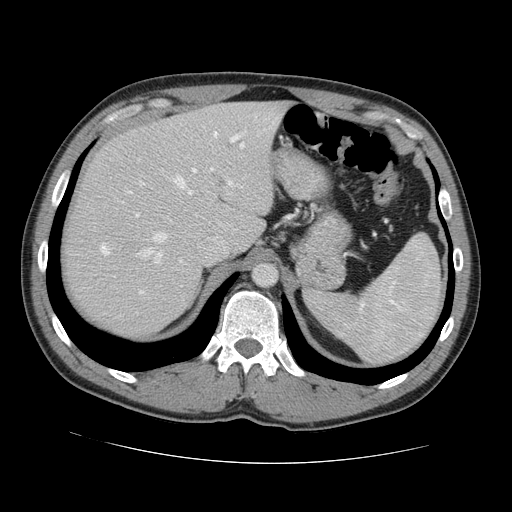
Computed tomography; Image size 512x512; Abdomen
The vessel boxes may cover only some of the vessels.
Most prominent 15 of 30 hepatic vessel regions: bounding box (139, 248, 152, 258), (186, 190, 192, 194), (229, 130, 246, 141), (138, 181, 144, 186), (153, 232, 165, 242), (116, 199, 123, 202), (249, 113, 259, 121), (166, 217, 170, 221), (216, 221, 224, 226), (227, 181, 240, 187), (155, 252, 160, 263), (126, 191, 132, 193), (138, 290, 143, 293), (173, 176, 185, 188), (262, 116, 278, 130).